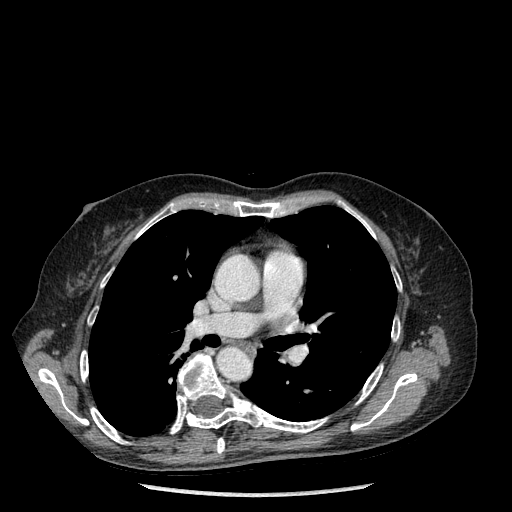

CT scan slice. Chest. Lung at region(240, 206, 396, 421); region(89, 210, 263, 436).
Bone at region(351, 372, 417, 431); region(391, 317, 400, 341); region(170, 353, 327, 433); region(216, 438, 224, 453); region(87, 307, 97, 324); region(90, 407, 128, 444); region(231, 201, 283, 217); region(80, 350, 88, 381); region(393, 269, 401, 290); region(38, 368, 88, 425); region(339, 201, 376, 238); region(135, 203, 176, 238); region(356, 364, 383, 404); region(100, 271, 110, 287).